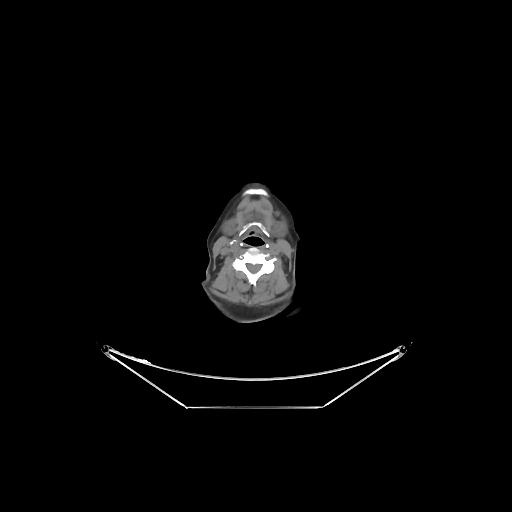

CT slice; 512x512 px

2 bone regions are bounded by left=244, top=189, right=267, bottom=195; left=232, top=248, right=275, bottom=285.